Slice 80/155, Brain
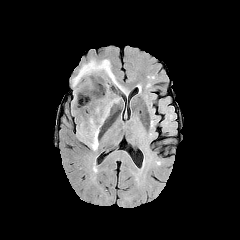
FLAIR MR image.
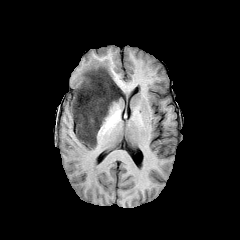
T1-weighted MRI of the same slice.
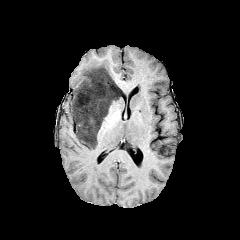
Post-contrast T1-weighted MRI.
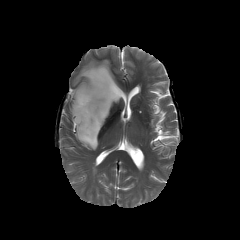
T2-weighted MRI of the same slice.
{"non-enhancing_tumor_core": ["[72,66,120,148]"], "edema": ["[72,59,111,97]"]}